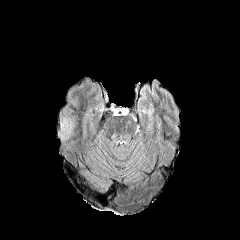
FLAIR magnetic resonance.
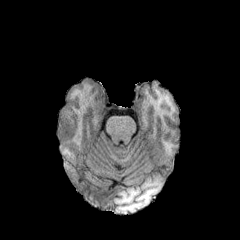
T1-weighted magnetic resonance.
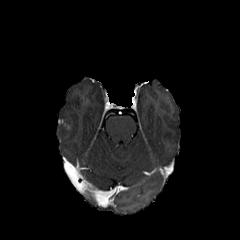
Same slice, post-contrast T1-weighted MR.
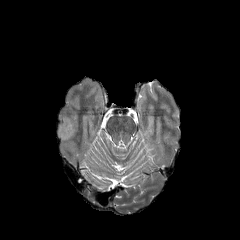
T2-weighted MR image of the same slice.
Brain.
non-enhancing tumor core: region(58, 129, 71, 137) | edema: region(60, 117, 74, 134)